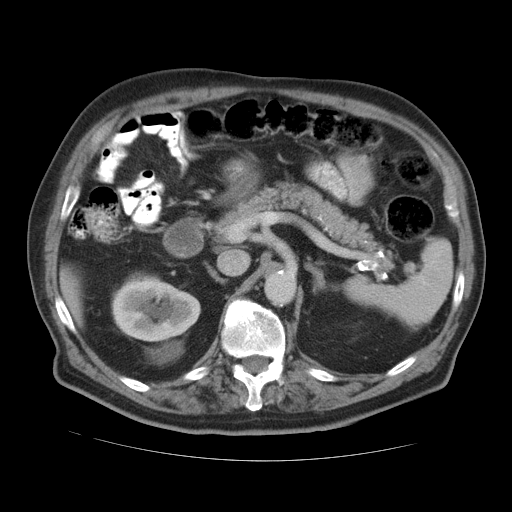
CT image
<segmentation>
  <spleen>[349, 240, 453, 326]</spleen>
</segmentation>